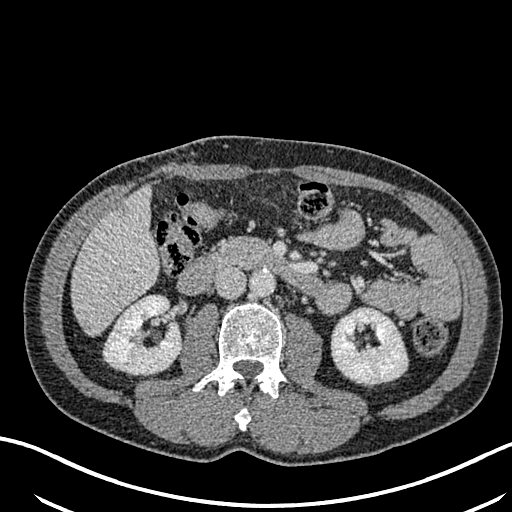

Computed tomography | Image size 512x512
2 focal liver lesion regions appear at rect(79, 320, 96, 333); rect(116, 205, 128, 217). The liver lies within rect(71, 187, 156, 334). 2 kidney regions appear at rect(105, 295, 180, 373); rect(332, 308, 407, 383).